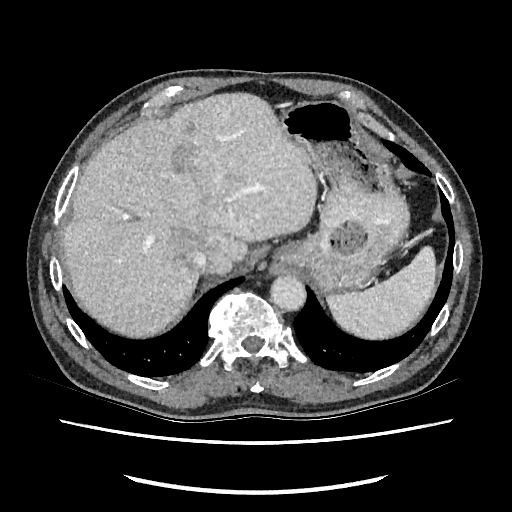

Liver, 512x512 px, CT
Liver: bounding box <box>63,95,315,334</box>.
Hepatic lesion: bounding box <box>188,121,195,131</box>, <box>172,229,203,266</box>, <box>172,148,195,171</box>.